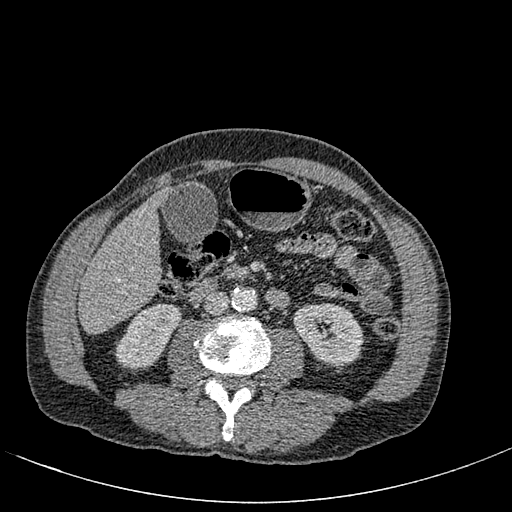 512x512 px | Abdomen | Computed tomography

Liver — bbox(79, 199, 160, 331).
Kidney — bbox(294, 302, 363, 365); bbox(116, 304, 180, 368).